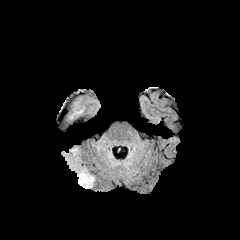
FLAIR MR image.
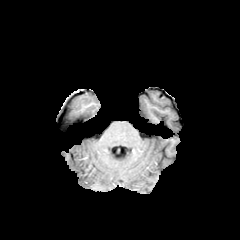
T1-weighted magnetic resonance.
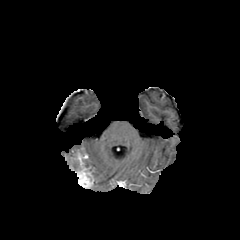
Same slice, post-contrast T1-weighted MR.
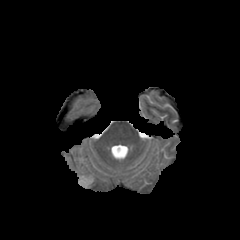
T2-weighted magnetic resonance.
240x240
Enhancing tumor at (75,167,94,188).